CT | Field of view 416 mm wide, 5.00 mm slice spacing | Slice index 31
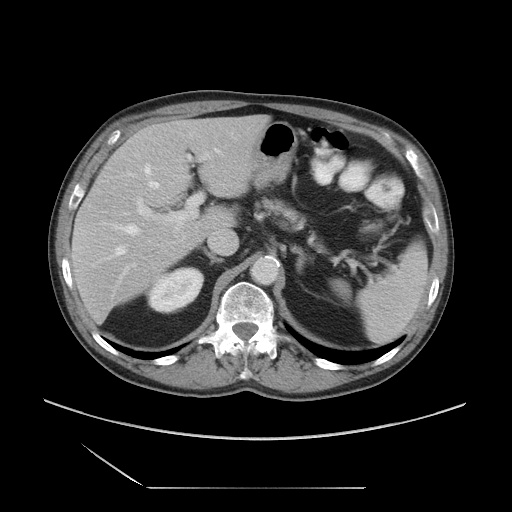

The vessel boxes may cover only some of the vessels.
Segmented structures:
- hepatic vessel: (190,133,191,136), (114,286,116,292), (117,266,128,285), (144,164,150,173), (167,200,200,231), (116,246,125,254), (131,263,135,266), (149,182,158,187), (231,133,232,134), (214,148,220,152), (212,227,235,239), (137,197,150,218), (100,222,138,234), (127,172,134,176), (201,152,209,159)